MR, Medial temporal lobe

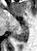 The posterior hippocampus is bounded by <bbox>12, 23, 28, 42</bbox>.